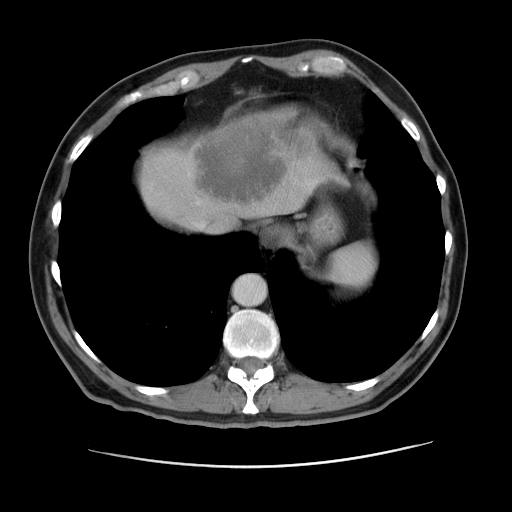

Abdomen. CT slice. Segmented structures:
* focal liver lesion: (left=191, top=116, right=319, bottom=202)
* liver: (left=269, top=110, right=315, bottom=135), (left=133, top=118, right=347, bottom=234)